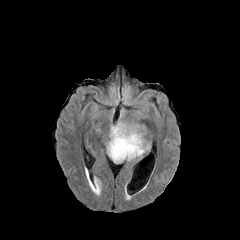
FLAIR MR image.
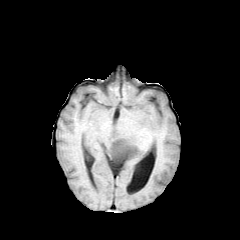
T1-weighted MR image.
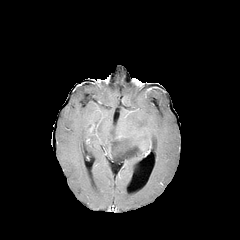
Post-contrast T1-weighted MR image.
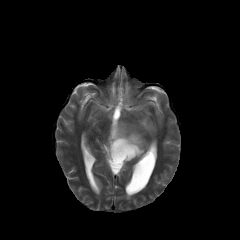
T2-weighted magnetic resonance.
Brain
Edema: 107:86:132:106, 104:107:152:162.
Non-enhancing tumor core: 110:138:137:163.